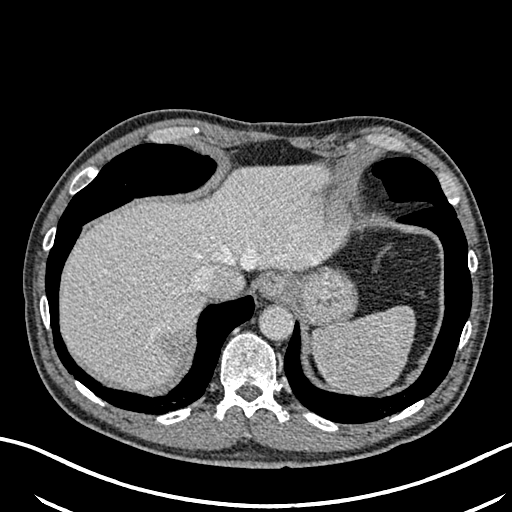 CT slice, Image size 512x512
- hepatic lesion: <bbox>158, 333, 181, 354</bbox>
- liver: <bbox>60, 163, 345, 387</bbox>